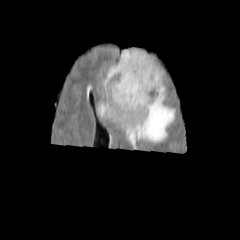
FLAIR magnetic resonance.
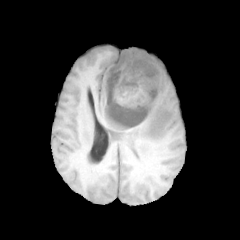
T1-weighted MR.
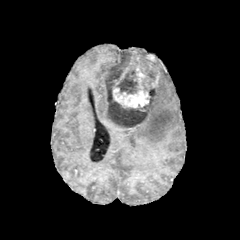
Post-contrast T1-weighted magnetic resonance.
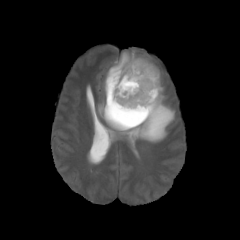
T2-weighted MRI of the same slice.
3 edema regions are located at {"x1": 109, "y1": 63, "x2": 125, "y2": 70}, {"x1": 99, "y1": 78, "x2": 176, "y2": 151}, {"x1": 128, "y1": 49, "x2": 149, "y2": 56}. The non-enhancing tumor core is at {"x1": 104, "y1": 50, "x2": 161, "y2": 128}. 2 enhancing tumor regions are located at {"x1": 151, "y1": 78, "x2": 158, "y2": 88}, {"x1": 112, "y1": 63, "x2": 150, "y2": 108}.